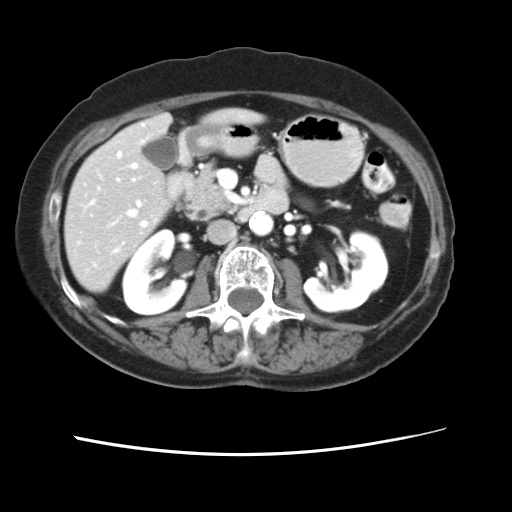 Abdomen | CT

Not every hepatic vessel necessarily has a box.
Principal 15 of 16 hepatic vessel regions: bounding box <box>118,152,120,157</box>, <box>142,124,144,126</box>, <box>98,187,99,190</box>, <box>130,164,137,168</box>, <box>132,177,140,180</box>, <box>111,221,116,225</box>, <box>140,138,146,143</box>, <box>136,201,140,207</box>, <box>113,248,119,252</box>, <box>83,200,94,208</box>, <box>126,209,137,217</box>, <box>122,242,124,244</box>, <box>141,222,147,226</box>, <box>117,179,119,181</box>, <box>93,263,96,266</box>.